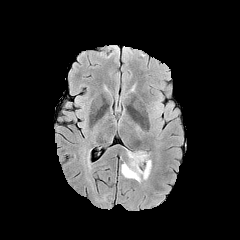
FLAIR magnetic resonance.
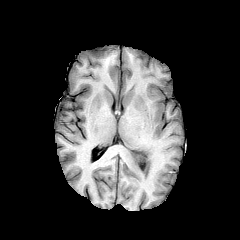
T1-weighted magnetic resonance.
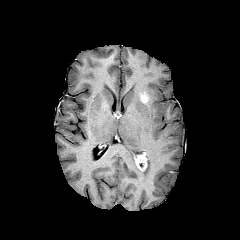
Post-contrast T1-weighted MR image of the same slice.
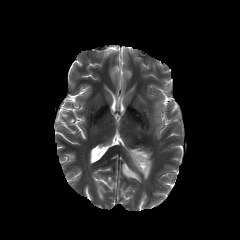
T2-weighted MR image.
Brain. 240x240 px.
The edema is at left=121, top=147, right=151, bottom=183. 2 enhancing tumor regions are located at left=141, top=93, right=148, bottom=102; left=134, top=152, right=147, bottom=165.